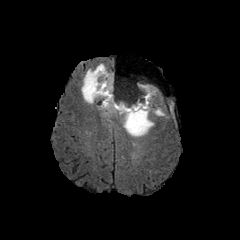
FLAIR MRI.
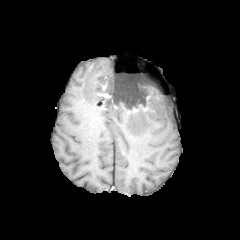
T1-weighted MR.
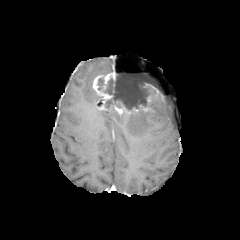
Post-contrast T1-weighted MR.
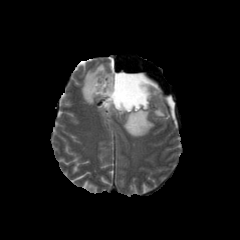
T2-weighted magnetic resonance.
Head
2 enhancing tumor regions are located at (114, 105, 125, 113), (92, 72, 113, 108). 3 edema regions are located at (81, 63, 114, 114), (116, 83, 165, 137), (114, 73, 119, 89). 2 non-enhancing tumor core regions appear at (103, 78, 147, 115), (98, 78, 103, 89).